Abdomen | CT slice

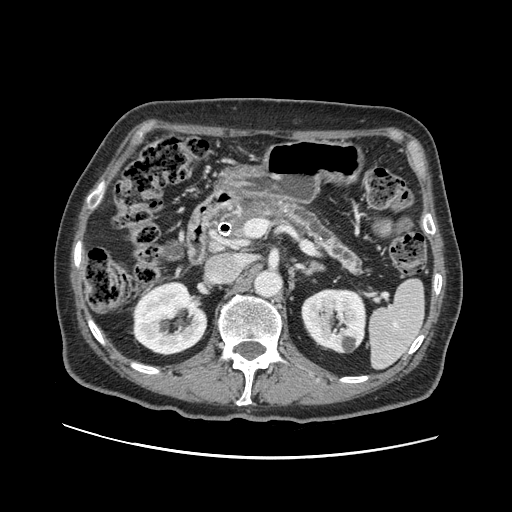
The pancreas lies within bbox=[204, 196, 365, 278].